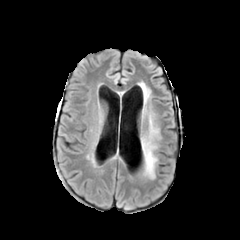
FLAIR MR image.
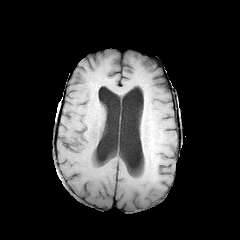
T1-weighted MRI of the same slice.
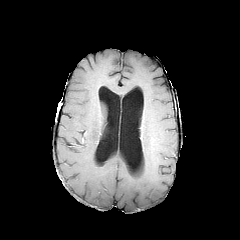
Post-contrast T1-weighted MRI.
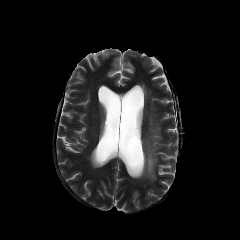
T2-weighted MR image.
240x240 px
2 edema regions are bounded by [x1=139, y1=81, x2=151, y2=125], [x1=139, y1=114, x2=158, y2=178].